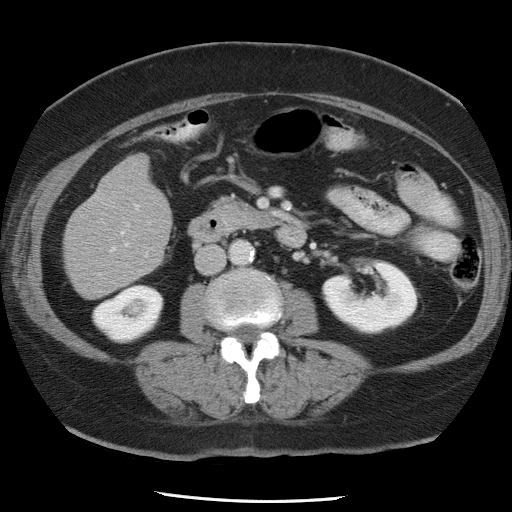 Computed tomography. Liver. 512x512.
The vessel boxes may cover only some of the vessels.
The hepatic vessel is bounded by 122 231 123 233.